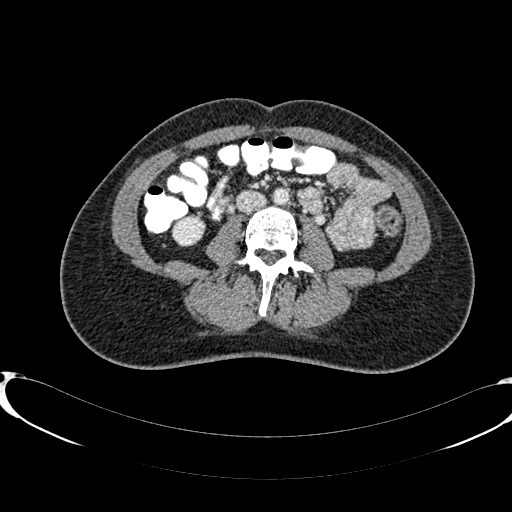

Abdomen; CT slice

Annotated regions:
* kidney: left=174, top=219, right=199, bottom=244